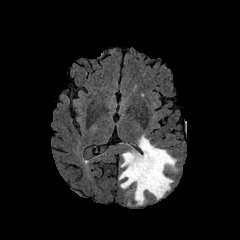
FLAIR MR.
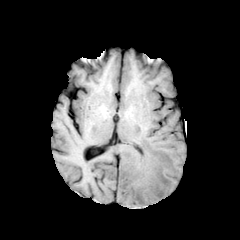
T1-weighted MR image.
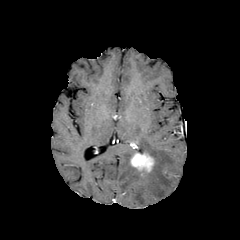
Post-contrast T1-weighted MR image.
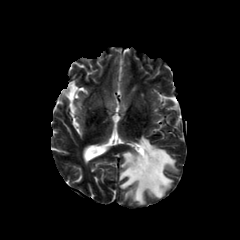
T2-weighted MRI of the same slice.
Brain. Image size 240x240.
The enhancing tumor appears at 129:150:155:178. The edema appears at 119:135:178:205.